Slice 60/155.
FLAIR MR image.
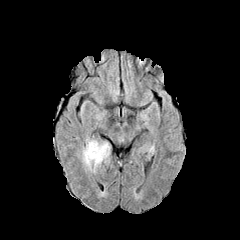
T1-weighted magnetic resonance.
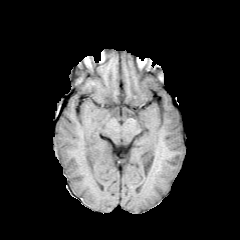
Post-contrast T1-weighted MRI.
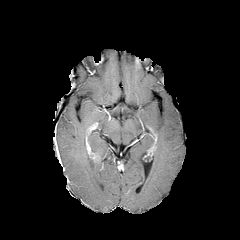
T2-weighted magnetic resonance.
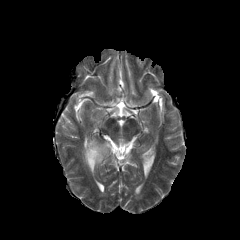
- edema: (79,139,111,174)